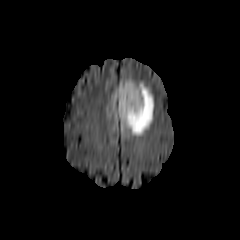
FLAIR MRI.
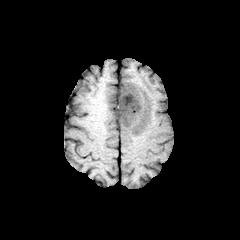
T1-weighted MR.
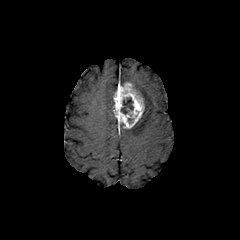
Same slice, post-contrast T1-weighted MR image.
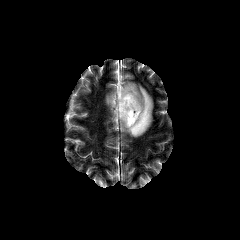
T2-weighted MR image.
240x240 px | Brain
The enhancing tumor appears at box=[113, 81, 144, 128]. The non-enhancing tumor core lies within box=[121, 97, 133, 113]. 2 edema regions appear at box=[120, 75, 153, 136]; box=[107, 89, 116, 107].